Slice 72/155
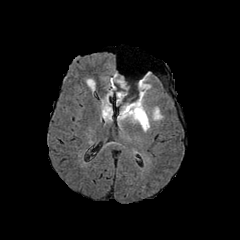
FLAIR magnetic resonance.
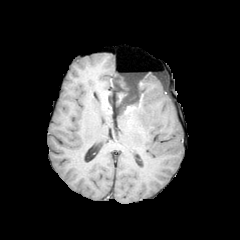
Same slice, T1-weighted magnetic resonance.
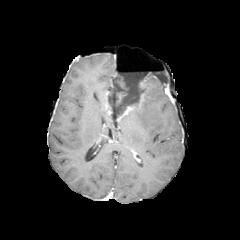
Same slice, post-contrast T1-weighted MR.
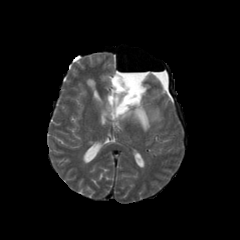
T2-weighted magnetic resonance.
Edema at [101,74,117,121], [118,75,163,132].
Non-enhancing tumor core at [112,76,143,115].